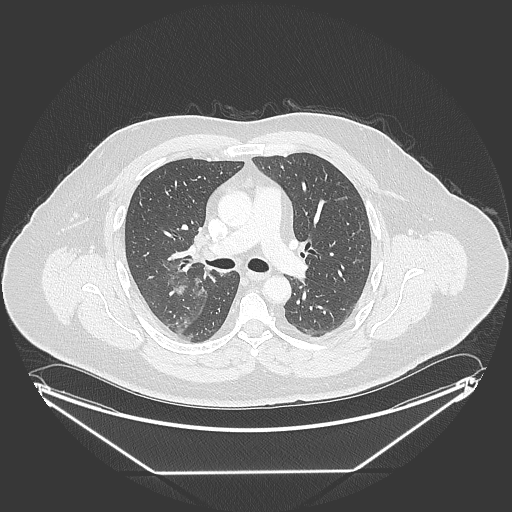
CT slice, Lung, 512x512
Lung tumor at x1=173, y1=284, x2=187, y2=296; x1=190, y1=277, x2=206, y2=296.